Head | Slice 84 of 155
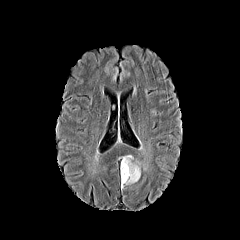
FLAIR magnetic resonance.
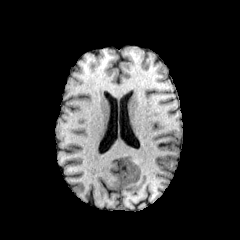
T1-weighted MR.
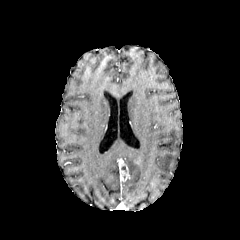
Post-contrast T1-weighted MR image.
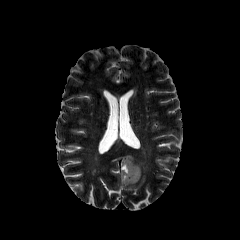
T2-weighted magnetic resonance.
Enhancing tumor = box=[120, 160, 129, 182].
Edema = box=[122, 155, 140, 185].